CT image | 512x512 px | Slice index 222 | Liver
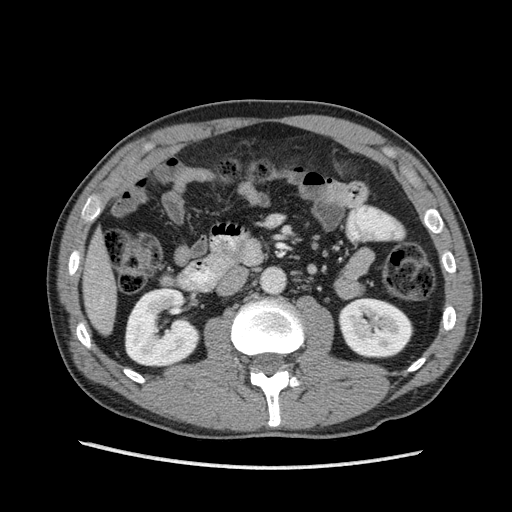 {
  "kidney": [
    "(340, 299, 410, 355)",
    "(126, 289, 197, 365)"
  ],
  "liver": [
    "(78, 228, 116, 334)"
  ]
}